CT

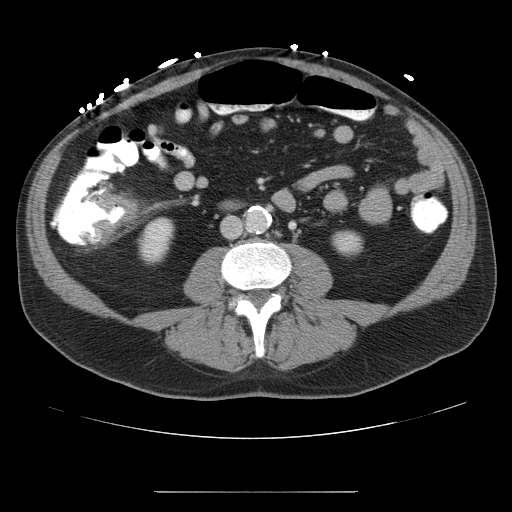
Annotated regions:
* colon tumor: region(80, 234, 92, 246); region(90, 190, 136, 242)